CT image, Slice 466 of 466
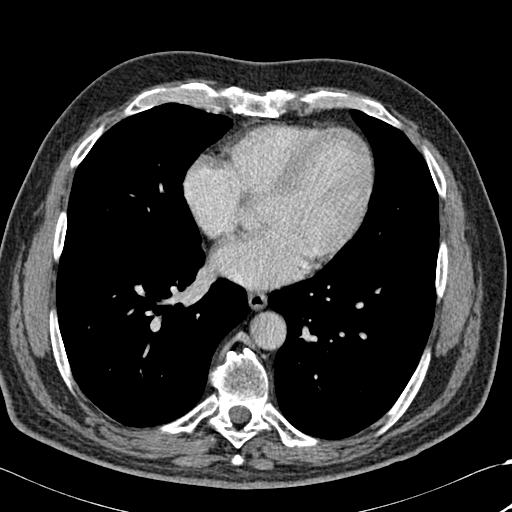

7 lung regions are located at region(119, 136, 175, 192); region(79, 242, 207, 370); region(359, 106, 411, 158); region(129, 198, 165, 234); region(165, 92, 217, 143); region(379, 158, 431, 210); region(290, 256, 428, 410). 9 bone regions are bounded by region(20, 194, 104, 278); region(357, 339, 441, 433); region(114, 70, 232, 132); region(60, 117, 114, 178); region(132, 336, 339, 450); region(401, 233, 482, 317); region(20, 311, 104, 395); region(394, 133, 475, 217); region(235, 72, 410, 130).